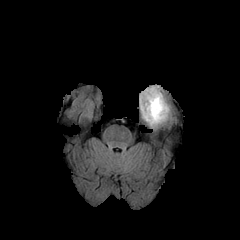
FLAIR MR.
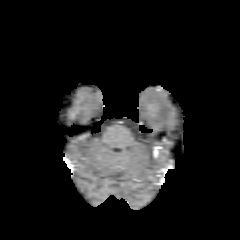
Same slice, T1-weighted magnetic resonance.
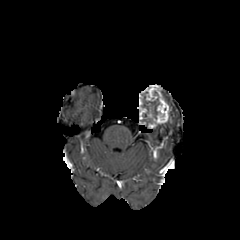
Post-contrast T1-weighted MRI of the same slice.
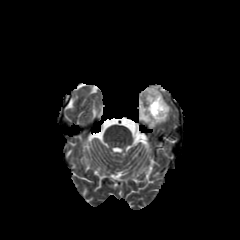
T2-weighted MR image.
240x240 px, Brain
Non-enhancing tumor core = <box>141,90,160,121</box>.
Enhancing tumor = <box>142,87,156,100</box>, <box>139,99,150,119</box>, <box>149,90,171,126</box>.